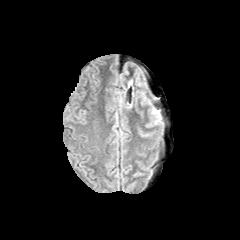
FLAIR MR image.
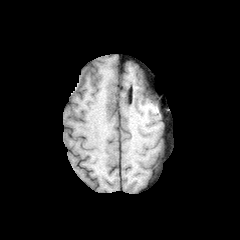
Same slice, T1-weighted magnetic resonance.
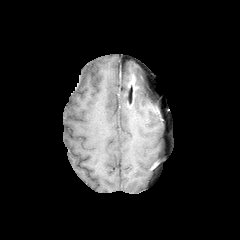
Same slice, post-contrast T1-weighted MRI.
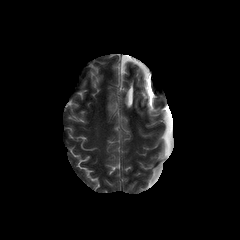
T2-weighted magnetic resonance.
Edema at (left=137, top=82, right=150, bottom=105), (left=148, top=106, right=159, bottom=126).